Abdomen; CT 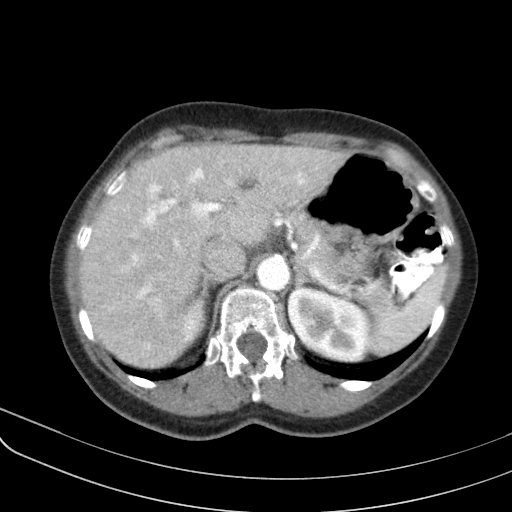

The pancreas lies within box=[291, 214, 361, 288].